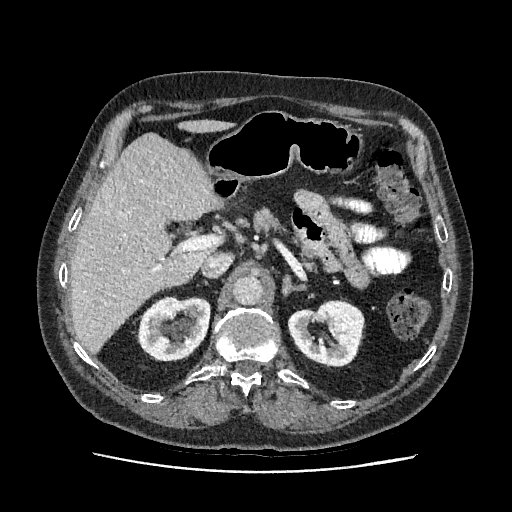 Computed tomography; Liver

Kidney: x1=289 y1=301 x2=363 y2=365, x1=139 y1=298 x2=209 y2=360.
Liver: x1=71 y1=133 x2=223 y2=353, x1=178 y1=120 x2=233 y2=132.